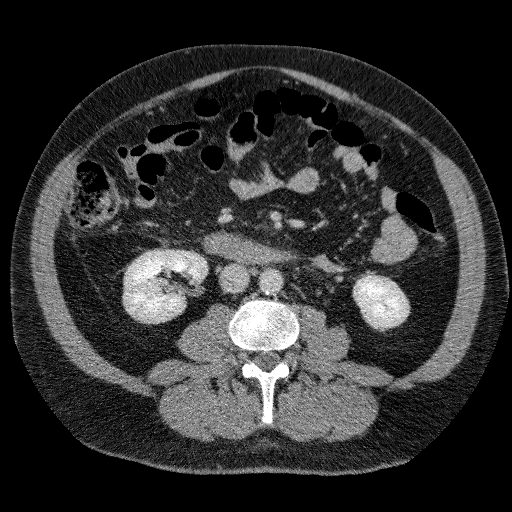 CT scan slice | 512x512
{
  "kidney": [
    {"x1": 124, "y1": 250, "x2": 206, "y2": 322},
    {"x1": 354, "y1": 276, "x2": 407, "y2": 327}
  ]
}